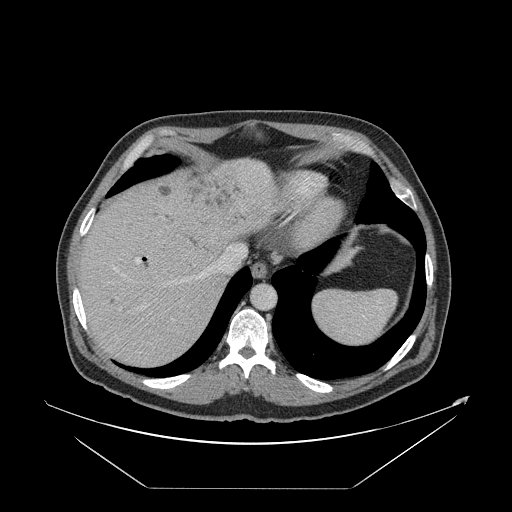

CT. 512x512 px.

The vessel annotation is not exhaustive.
5 hepatic vessel regions appear at rect(164, 245, 245, 285); rect(135, 257, 140, 263); rect(138, 305, 145, 310); rect(113, 267, 128, 279); rect(160, 217, 163, 218).